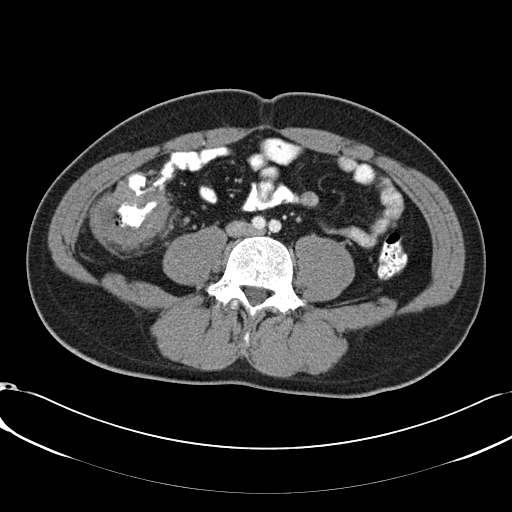

CT image
Colon tumor at x1=91, y1=181, x2=169, y2=248.